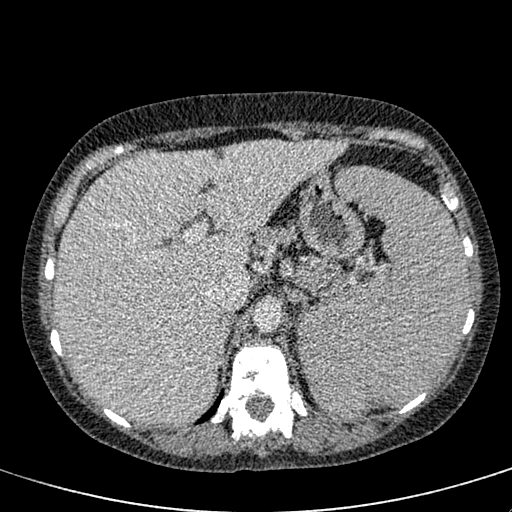 CT.
- liver: 54, 140, 348, 424